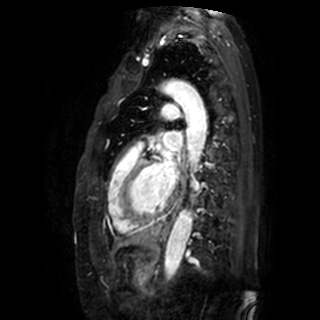

Magnetic resonance; Cardiac
Left atrium: x1=159 y1=157 x2=174 y2=189, x1=163 y1=132 x2=181 y2=150.